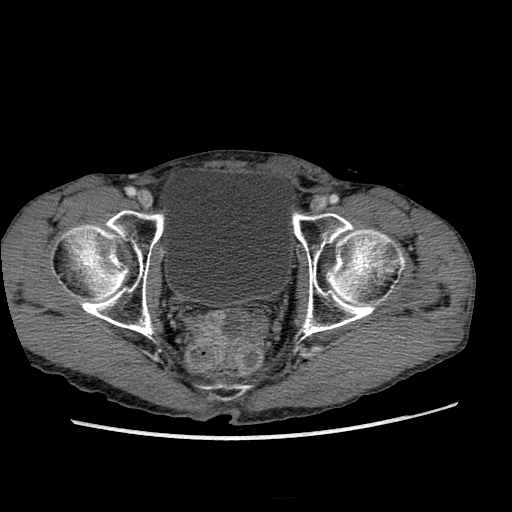

CT slice
The urinary bladder appears at x1=160 y1=167 x2=296 y2=298.